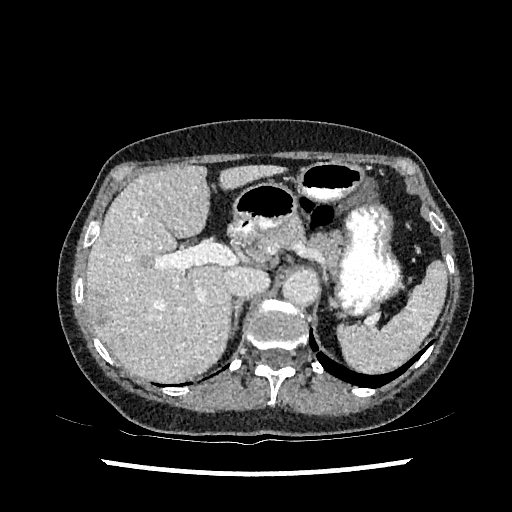 CT image

2 liver lesion regions are bounded by (87, 288, 110, 327), (141, 256, 153, 267). 2 liver regions appear at (220, 166, 283, 187), (87, 167, 229, 381).